Brain | 240x240 px
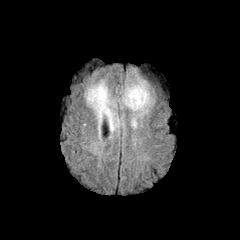
FLAIR MR image.
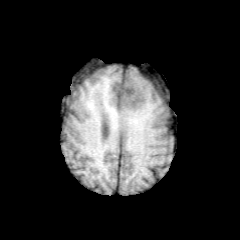
T1-weighted MR image.
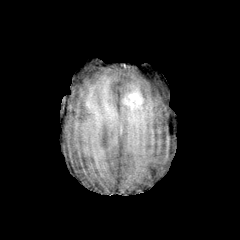
Post-contrast T1-weighted MR.
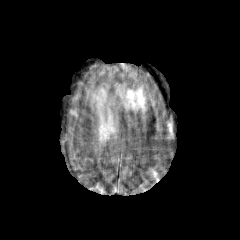
T2-weighted MR.
<segmentation>
  <edema>bbox=[121, 83, 149, 113]; bbox=[87, 83, 118, 132]</edema>
  <enhancing_tumor>bbox=[122, 88, 143, 110]</enhancing_tumor>
</segmentation>